512x512; CT slice; Slice 51/117

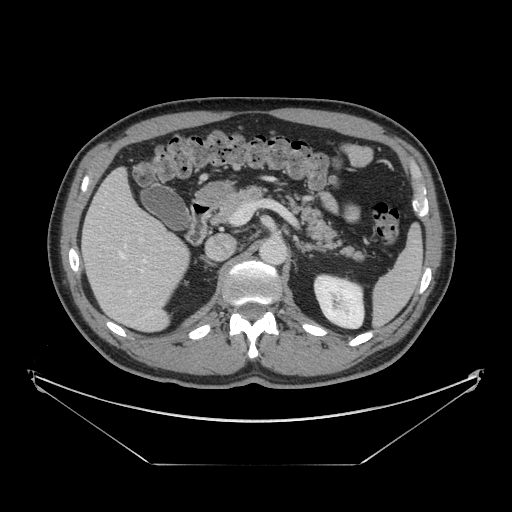 <segmentation>
  <pancreas>box=[285, 195, 363, 260]; box=[214, 186, 267, 223]</pancreas>
</segmentation>